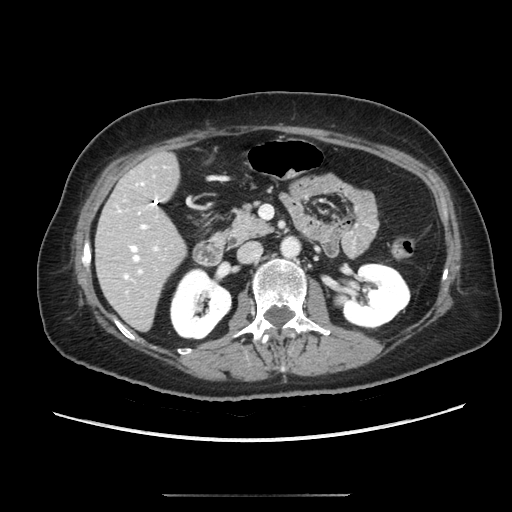
CT

The pancreas is bounded by <box>231,207,271,243</box>.